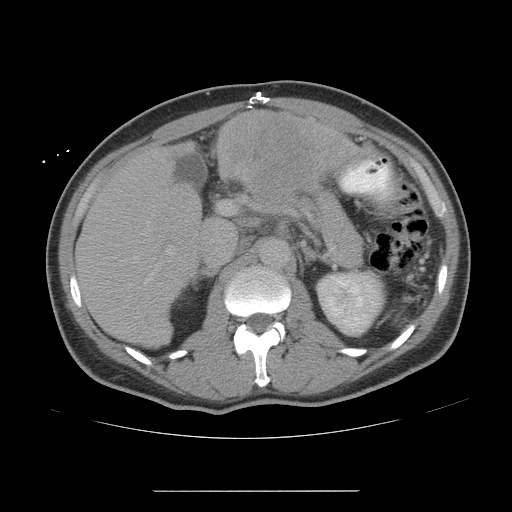 Liver. CT slice.

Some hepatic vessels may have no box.
Hepatic vessel: box=[166, 245, 172, 253]; box=[147, 229, 149, 230]; box=[159, 283, 160, 285]; box=[144, 265, 157, 284]; box=[143, 231, 146, 235]; box=[284, 208, 290, 211]; box=[146, 221, 149, 224]; box=[133, 256, 138, 262].
Liver tumor: box=[218, 111, 367, 206].